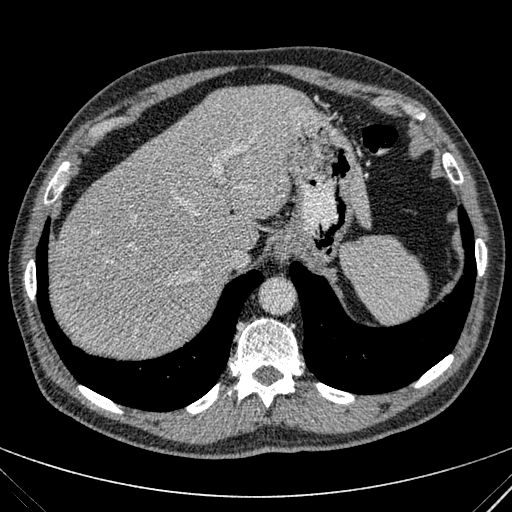 512x512 | CT scan slice
{
  "liver": [
    "bbox(350, 165, 370, 228)",
    "bbox(49, 85, 321, 357)"
  ]
}